CT, Field of view 330x330 mm 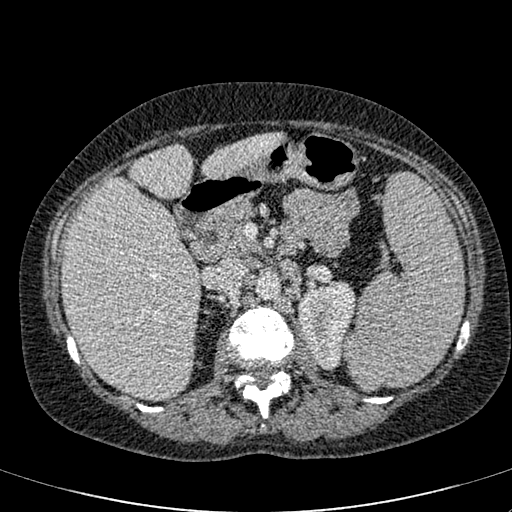
Segmented structures:
* liver: bbox=[63, 177, 199, 399]; bbox=[202, 133, 282, 178]; bbox=[129, 145, 191, 196]
* kidney: bbox=[298, 279, 354, 368]